CT image; Slice 173 of 244

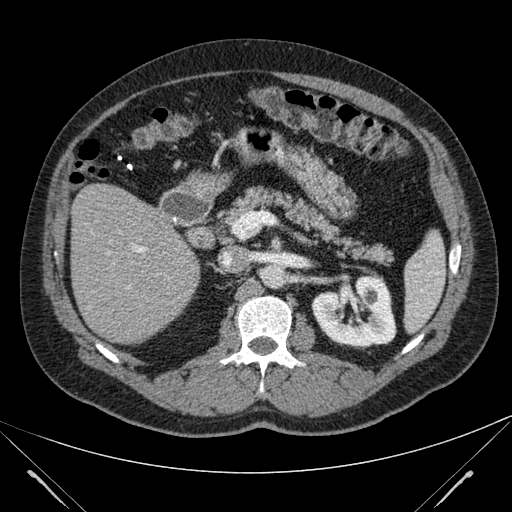

Liver: bounding box (71,184,199,343).
Kidney: bounding box (312,277,395,345).